Abdomen; CT

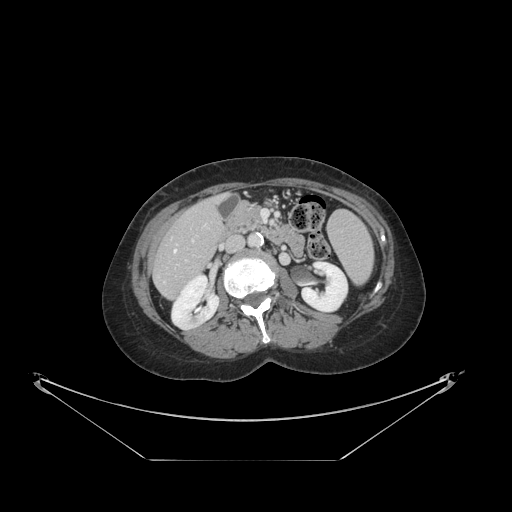
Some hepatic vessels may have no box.
2 hepatic vessel regions are located at l=192, t=239, r=193, b=241; l=173, t=249, r=176, b=252.